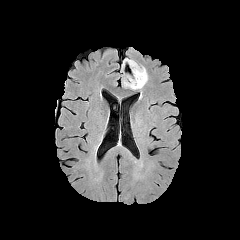
FLAIR MR image.
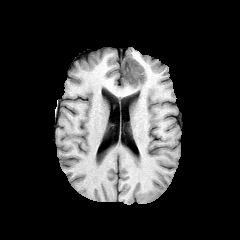
T1-weighted magnetic resonance.
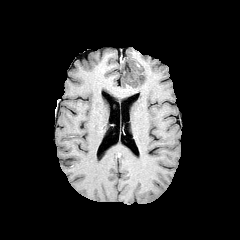
Post-contrast T1-weighted MRI.
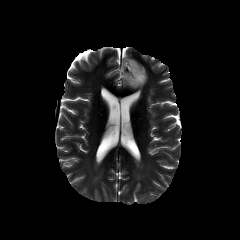
Same slice, T2-weighted MRI.
Head
2 edema regions are located at 122,62,147,91; 121,67,133,77. The non-enhancing tumor core appears at 124,62,143,82.